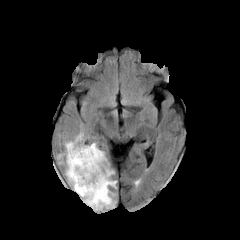
FLAIR MR.
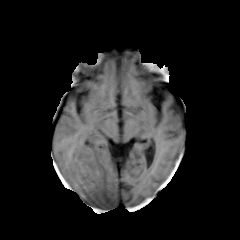
T1-weighted MRI of the same slice.
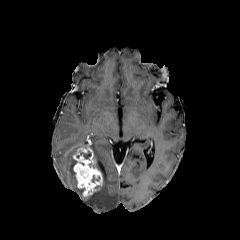
Post-contrast T1-weighted MR.
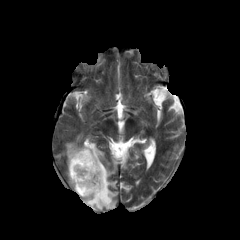
T2-weighted MRI of the same slice.
enhancing_tumor:
  - x1=72, y1=140, x2=103, y2=199
non-enhancing_tumor_core:
  - x1=96, y1=160, x2=105, y2=181
edema:
  - x1=63, y1=132, x2=86, y2=192
  - x1=82, y1=136, x2=117, y2=210